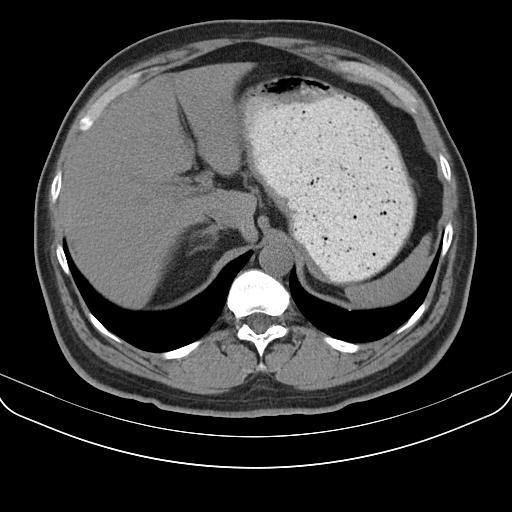
CT slice. 512x512.
The spleen appears at (x1=349, y1=243, x2=429, y2=306).